Slice 19/155.
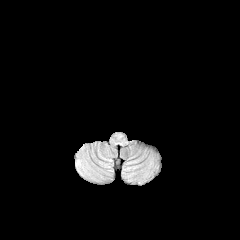
FLAIR magnetic resonance.
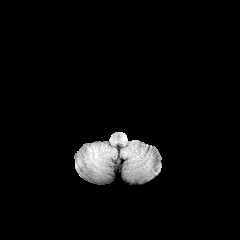
T1-weighted magnetic resonance.
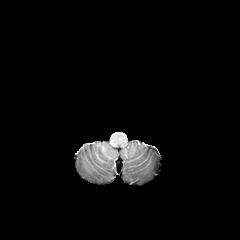
Same slice, post-contrast T1-weighted MR.
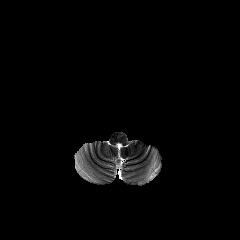
T2-weighted MRI.
Edema — left=80, top=158, right=95, bottom=179.